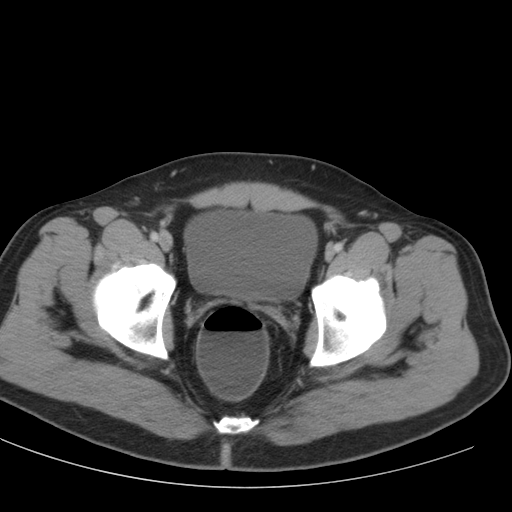

Lower abdomen. Computed tomography.

urinary_bladder:
  - 184 204 317 304